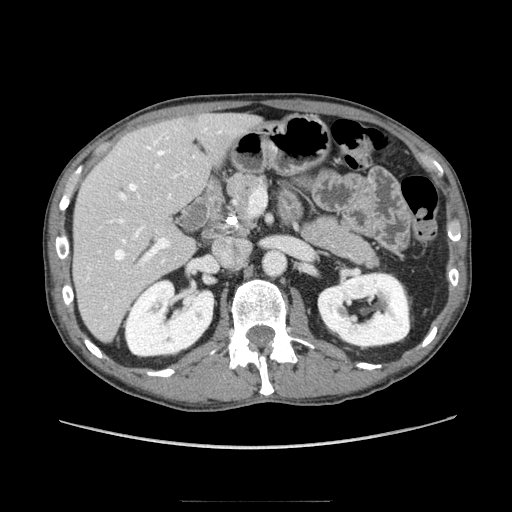
CT scan slice.

2 pancreas regions appear at {"x1": 227, "y1": 173, "x2": 262, "y2": 219}, {"x1": 303, "y1": 216, "x2": 378, "y2": 267}.